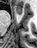

MR. The anterior hippocampus is bounded by (14, 6, 21, 14).